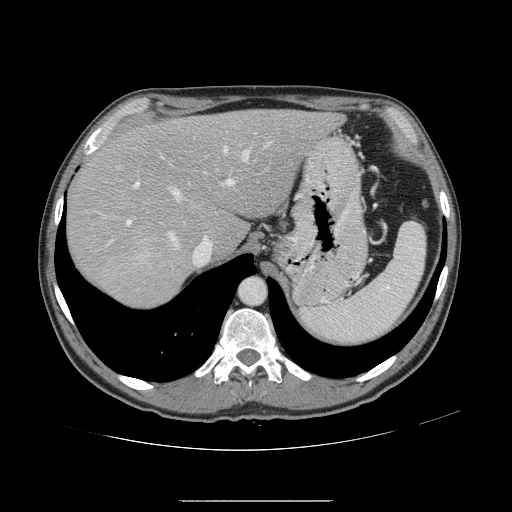 CT image | 512x512
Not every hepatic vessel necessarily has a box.
Hepatic vessel at [x1=127, y1=219, x2=131, y2=224], [x1=225, y1=180, x2=232, y2=184], [x1=108, y1=241, x2=110, y2=243], [x1=169, y1=188, x2=180, y2=198], [x1=266, y1=143, x2=268, y2=146], [x1=242, y1=151, x2=248, y2=160], [x1=224, y1=145, x2=227, y2=152], [x1=197, y1=236, x2=211, y2=248], [x1=134, y1=182, x2=139, y2=187], [x1=169, y1=233, x2=177, y2=247].